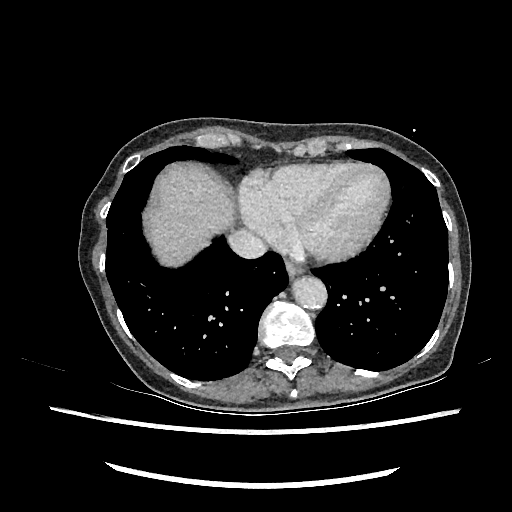
CT; Abdomen; 512x512 px

<segmentation>
  <liver>149,167,233,263</liver>
</segmentation>